Brain.
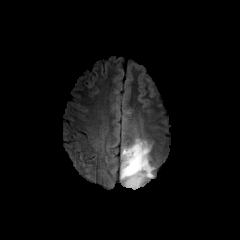
FLAIR MR image.
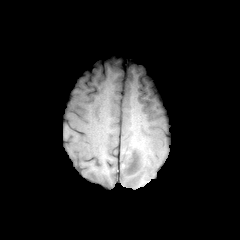
T1-weighted magnetic resonance.
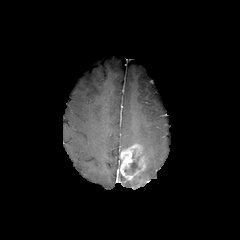
Post-contrast T1-weighted MR image.
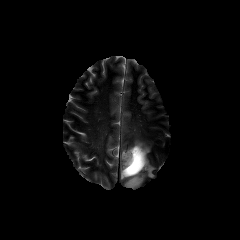
T2-weighted MRI.
{"edema": ["bbox(119, 172, 131, 187)", "bbox(121, 137, 156, 189)"], "non-enhancing_tumor_core": ["bbox(124, 155, 141, 174)"], "enhancing_tumor": ["bbox(120, 144, 146, 188)"]}